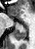

Magnetic resonance. posterior_hippocampus:
  - left=13, top=27, right=26, bottom=40